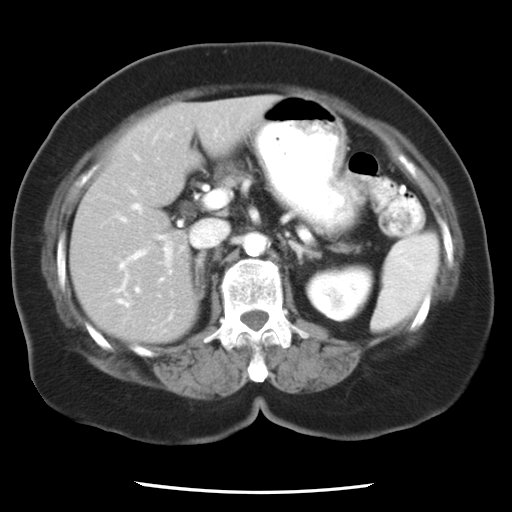

CT slice
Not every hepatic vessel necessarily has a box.
Hepatic vessel: bounding box left=164, top=246, right=169, bottom=258; left=205, top=190, right=226, bottom=207; left=160, top=236, right=163, bottom=237; left=129, top=251, right=143, bottom=259; left=160, top=279, right=162, bottom=280; left=119, top=300, right=127, bottom=305; left=134, top=205, right=138, bottom=208; left=135, top=289, right=138, bottom=291.